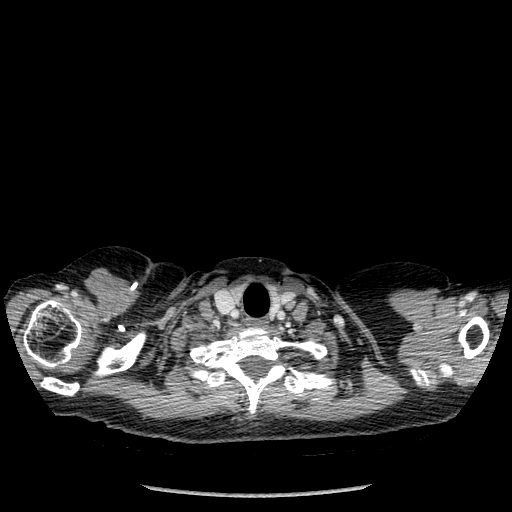 CT scan slice, Thorax
Annotated regions:
* bone: [458,315,489,359], [94,332,145,375], [190,326,335,413], [40,377,79,395], [23,299,83,367], [410,363,453,386]
* lung: [244,286,269,316]